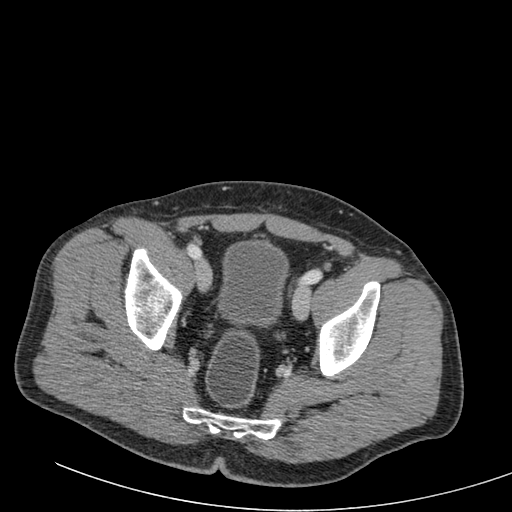
Pelvis; CT
* urinary bladder: bbox=[217, 241, 288, 327]